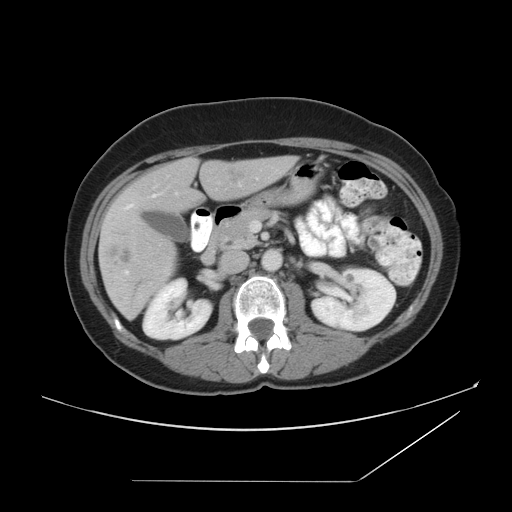 Liver. CT scan slice. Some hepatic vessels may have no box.
7 hepatic vessel regions appear at rect(125, 270, 128, 274); rect(125, 204, 132, 209); rect(140, 295, 141, 297); rect(238, 182, 240, 185); rect(153, 186, 155, 188); rect(175, 192, 177, 194); rect(152, 193, 160, 197). 2 liver tumor regions are bounded by rect(110, 249, 132, 261); rect(228, 170, 242, 180).